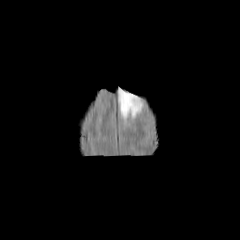
FLAIR MRI.
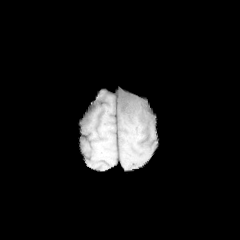
T1-weighted magnetic resonance of the same slice.
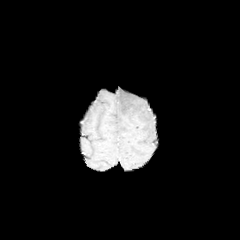
Post-contrast T1-weighted MRI of the same slice.
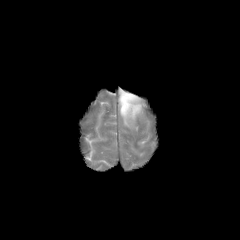
Same slice, T2-weighted MRI.
<segmentation>
  <edema>(117, 88, 145, 123)</edema>
</segmentation>